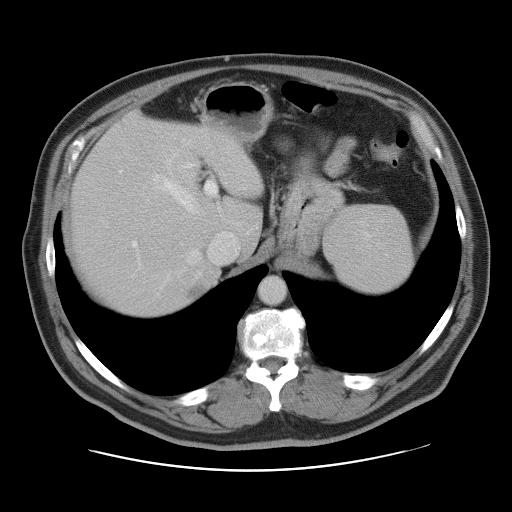

CT scan slice; Liver
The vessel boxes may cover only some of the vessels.
Liver tumor: bounding box 182:282:207:301.
Hepatic vessel: bounding box 183:162:199:167, 132:241:136:248, 138:259:139:265, 204:180:217:195, 208:231:238:263, 195:271:201:278, 152:175:199:213, 189:251:198:260.